FLAIR magnetic resonance.
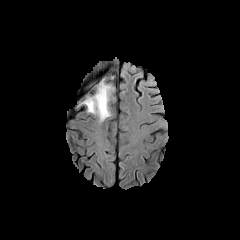
T1-weighted MRI.
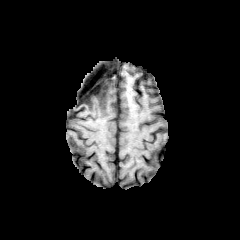
Post-contrast T1-weighted magnetic resonance.
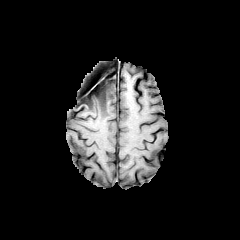
T2-weighted MRI.
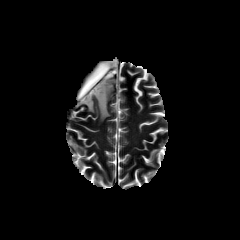
Brain
edema: 83 82 113 121 | non-enhancing tumor core: 84 80 109 101